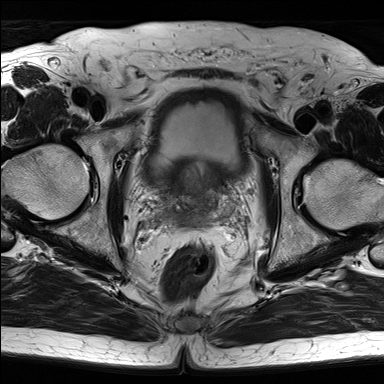
T2-weighted magnetic resonance.
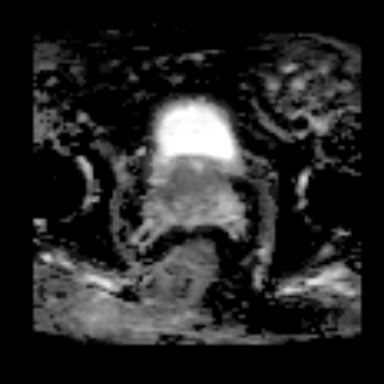
ADC MR image.
Pelvis; 384x384 px
{
  "prostate_transition_zone": [
    "x1=173 y1=163 x2=225 y2=225"
  ]
}